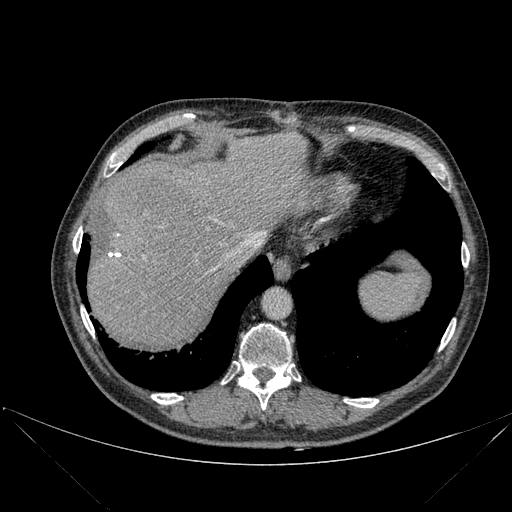

Image size 512x512. CT image.

Segmented structures:
* liver: rect(88, 133, 307, 349)
* lung: rect(76, 234, 89, 306); rect(291, 157, 463, 396); rect(98, 255, 273, 391); rect(122, 142, 155, 167)
* bone: rect(344, 398, 378, 407); rect(73, 227, 82, 252); rect(151, 393, 183, 404); rect(109, 153, 122, 174); rect(439, 323, 455, 349); rect(238, 324, 296, 409); rect(462, 242, 469, 266); rect(81, 307, 94, 337)